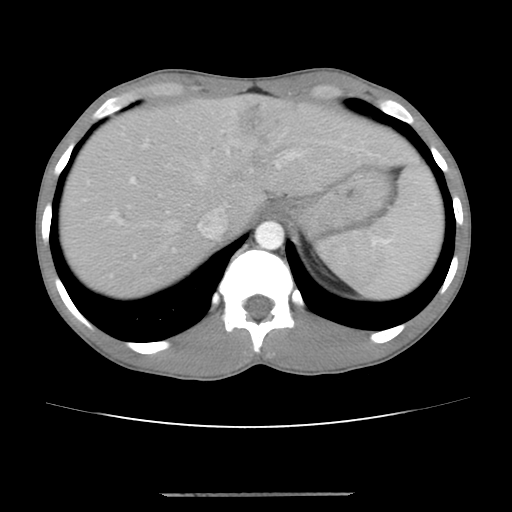
Liver. CT scan slice. 512x512.
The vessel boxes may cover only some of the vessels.
Hepatic vessel: 194,172,205,183; 276,152,298,167; 164,221,178,231; 131,179,134,182; 203,157,208,167; 200,208,224,236.
Liver tumor: 242,106,282,144.